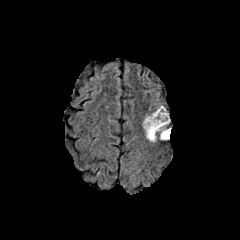
FLAIR magnetic resonance.
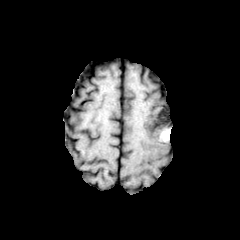
T1-weighted magnetic resonance of the same slice.
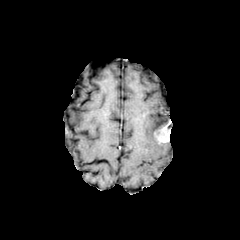
Post-contrast T1-weighted MR of the same slice.
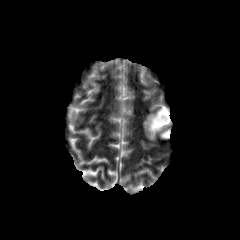
Same slice, T2-weighted MR image.
240x240 px
The edema is bounded by (143, 106, 164, 142). The enhancing tumor is bounded by (160, 126, 168, 137). The non-enhancing tumor core appears at (150, 108, 170, 131).